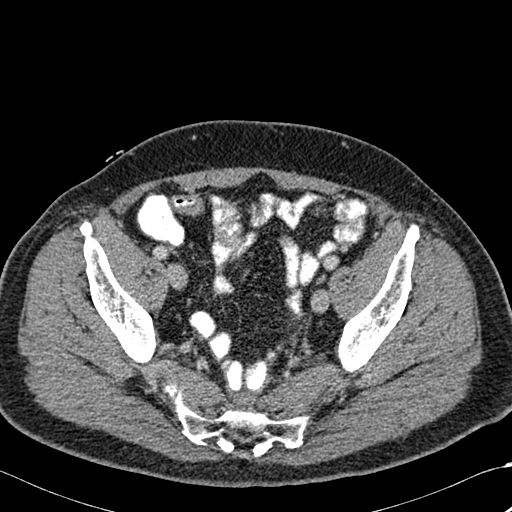

CT slice
Bone: bounding box region(165, 384, 307, 456); region(81, 222, 155, 362); region(338, 225, 418, 371).